FLAIR magnetic resonance.
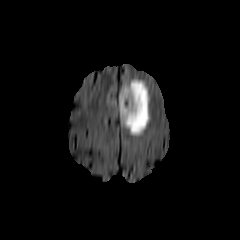
T1-weighted MR.
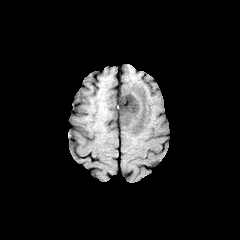
Post-contrast T1-weighted MR.
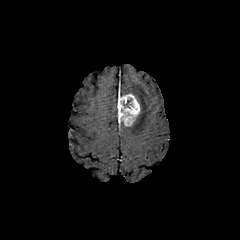
T2-weighted MR image.
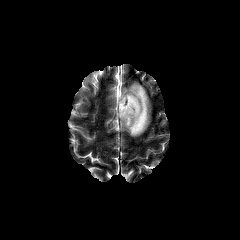
Brain
Segmented structures:
- enhancing tumor: <bbox>118, 92, 140, 126</bbox>
- edema: <bbox>118, 80, 150, 136</bbox>